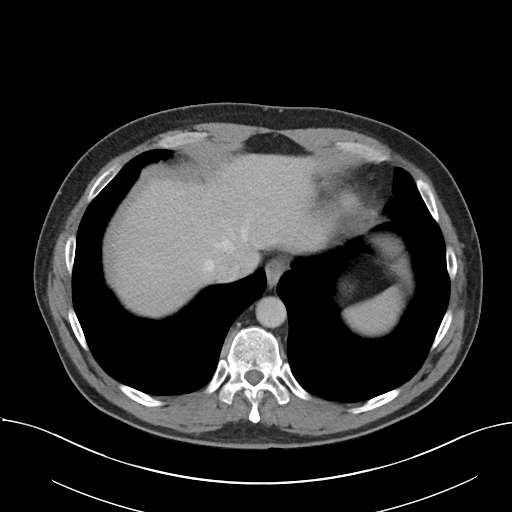 CT image. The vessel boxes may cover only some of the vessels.
Annotated regions:
- hepatic vessel: 215,244,217,246; 203,259,213,270; 247,219,248,221; 235,265,237,269; 249,255,258,271; 241,227,246,240; 230,229,234,238; 230,276,234,279; 225,239,234,252; 223,220,224,221; 256,240,282,247; 248,214,250,215